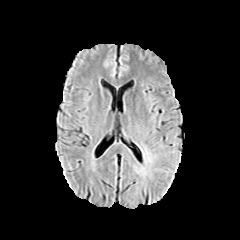
FLAIR MR.
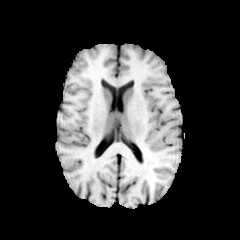
T1-weighted MRI of the same slice.
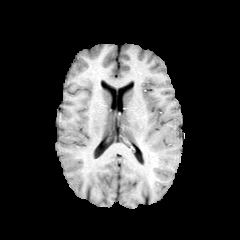
Post-contrast T1-weighted MR image.
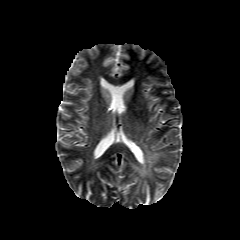
T2-weighted MR of the same slice.
Brain. 240x240 px.
{
  "edema": [
    "142 149 153 167"
  ]
}